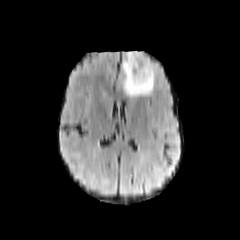
FLAIR magnetic resonance.
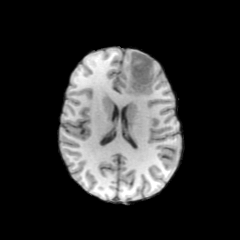
T1-weighted MR of the same slice.
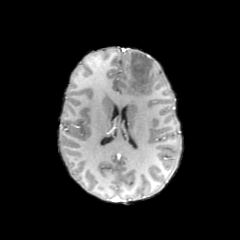
Post-contrast T1-weighted MRI.
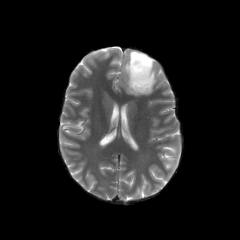
T2-weighted MRI.
Brain; Image size 240x240
{"edema": ["region(123, 50, 144, 95)", "region(149, 68, 155, 93)"], "non-enhancing_tumor_core": ["region(130, 52, 152, 93)"]}